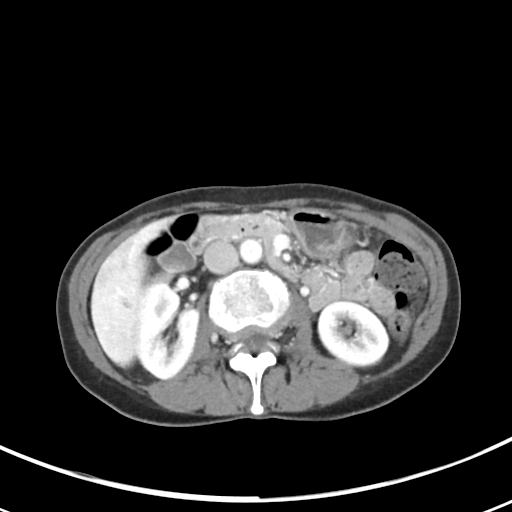

CT slice, Abdomen
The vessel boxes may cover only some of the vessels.
{"liver_tumor": ["[x1=100, y1=241, x2=136, y2=314]"]}